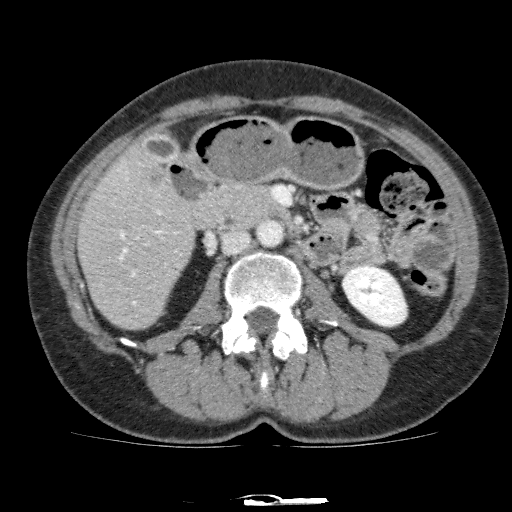 512x512 px | Abdomen | CT image
* liver: (77, 142, 197, 330)
* liver lesion: (140, 166, 164, 187)
* kidney: (343, 266, 406, 325)